Hippocampus. Magnetic resonance. Slice 13/38.
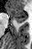 Posterior hippocampus: box(17, 22, 21, 23).
Anterior hippocampus: box(7, 8, 26, 21).